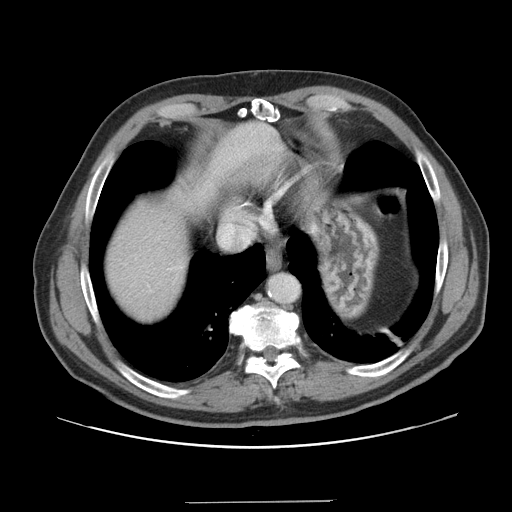
Liver, CT image
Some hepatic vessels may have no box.
2 hepatic vessel regions are located at 244:238:248:242, 222:226:233:242.